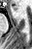
MR. 32x49. Segmented structures:
- anterior hippocampus: (x1=14, y1=7, x2=16, y2=10)